Brain.
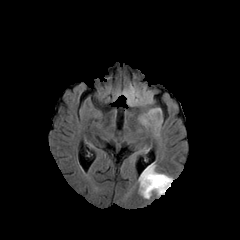
FLAIR MRI.
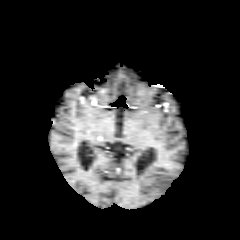
T1-weighted MRI.
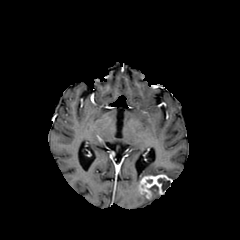
Post-contrast T1-weighted MR of the same slice.
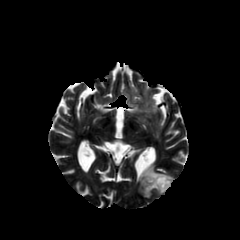
T2-weighted MR image of the same slice.
edema:
  - (left=136, top=161, right=173, bottom=198)
non-enhancing_tumor_core:
  - (left=158, top=179, right=170, bottom=190)
enhancing_tumor:
  - (left=139, top=174, right=172, bottom=198)